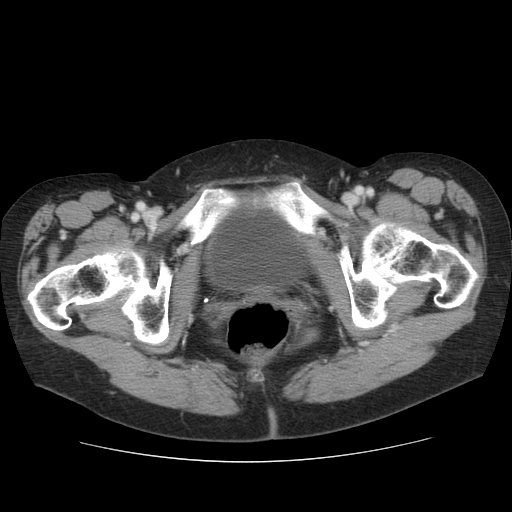
CT scan slice

Annotated regions:
* bone: x1=176, y1=186, x2=348, y2=242; x1=27, y1=239, x2=172, y2=349; x1=338, y1=217, x2=477, y2=334